Slice index 21 | 512x512 | CT

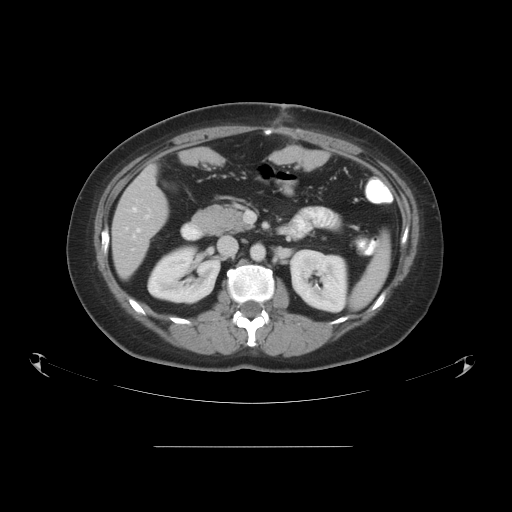
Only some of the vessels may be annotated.
6 hepatic vessel regions are located at (145,208,151,218), (125,227,127,229), (127,207,137,211), (132,228,140,238), (143,174,144,175), (132,248,134,249).